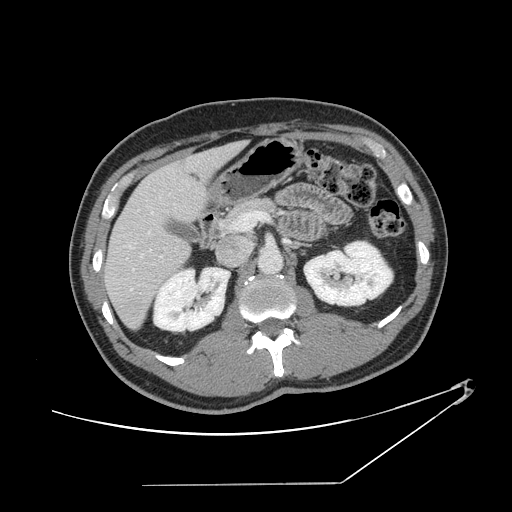
CT scan slice
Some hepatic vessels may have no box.
hepatic_vessel:
  - (left=127, top=245, right=133, bottom=248)
  - (left=141, top=255, right=142, bottom=256)
  - (left=151, top=212, right=152, bottom=213)